Slice index 61 | Head | Image width 240 mm
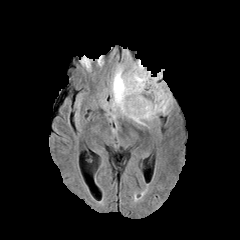
FLAIR MR.
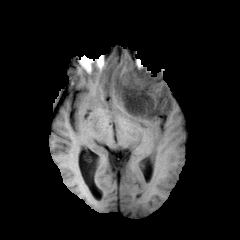
Same slice, T1-weighted MRI.
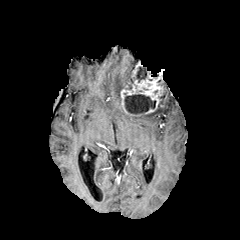
Post-contrast T1-weighted MR.
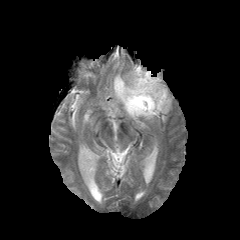
T2-weighted magnetic resonance of the same slice.
2 edema regions are located at 106:61:133:112, 125:91:172:126. The enhancing tumor is bounded by 119:64:166:114. 2 non-enhancing tumor core regions are located at 136:65:147:82, 124:94:156:113.